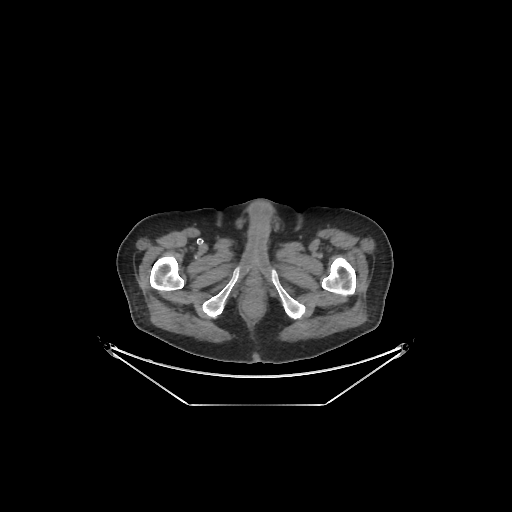

CT
Bone — (left=150, top=255, right=183, bottom=291), (left=322, top=257, right=355, bottom=295), (left=202, top=268, right=239, bottom=317), (left=271, top=270, right=305, bottom=318).